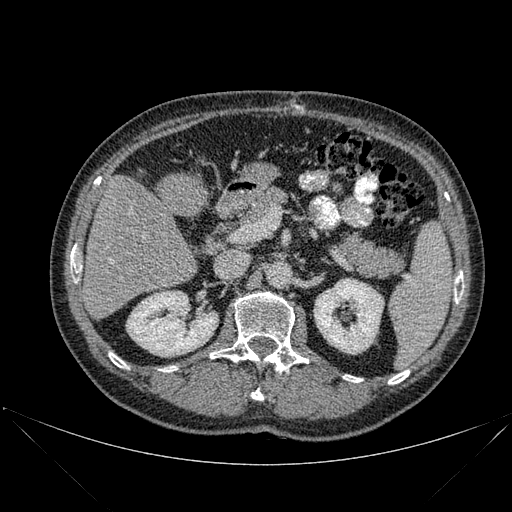 Liver. CT scan slice. Image size 512x512.

bone: [454, 272, 462, 303], [159, 366, 177, 372], [388, 370, 409, 384], [70, 246, 80, 282], [210, 292, 308, 372], [109, 352, 128, 368], [343, 375, 362, 382], [251, 388, 263, 400] | kidney: [126, 291, 218, 356], [314, 279, 383, 353] | liver: [84, 172, 208, 318]